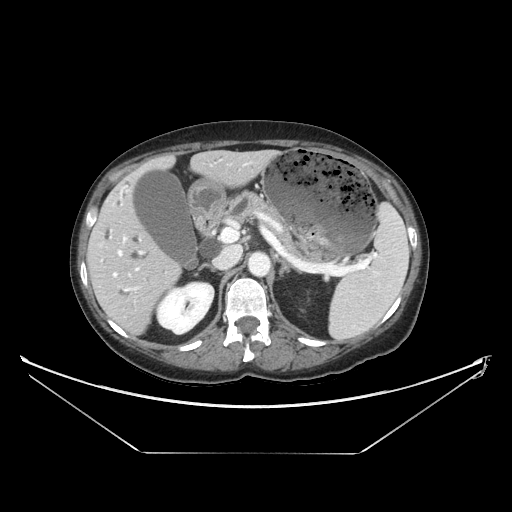 CT.

{"pancreas": [{"x1": 226, "y1": 191, "x2": 331, "y2": 262}]}